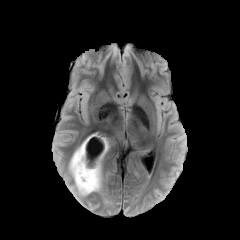
FLAIR magnetic resonance.
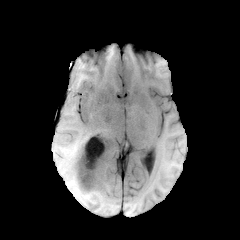
Same slice, T1-weighted MR image.
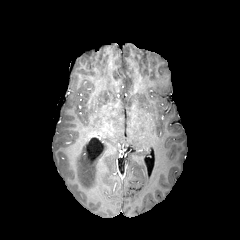
Post-contrast T1-weighted MR image.
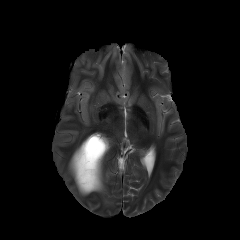
T2-weighted MRI.
Head
The non-enhancing tumor core lies within l=71, t=137, r=104, b=191. 2 edema regions appear at l=68, t=154, r=88, b=197; l=94, t=166, r=103, b=191. The enhancing tumor appears at l=96, t=158, r=101, b=187.